240x240 px. Brain.
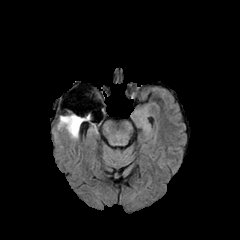
FLAIR magnetic resonance.
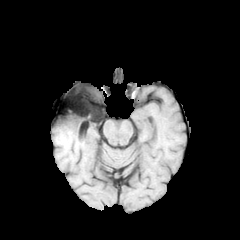
T1-weighted magnetic resonance.
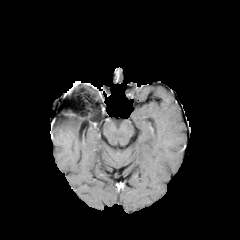
Post-contrast T1-weighted magnetic resonance.
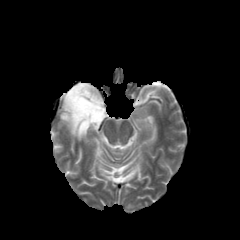
Same slice, T2-weighted MRI.
<segmentation>
  <non-enhancing_tumor_core>[59, 113, 91, 129], [67, 93, 84, 112]</non-enhancing_tumor_core>
  <edema>[56, 118, 81, 139]</edema>
</segmentation>